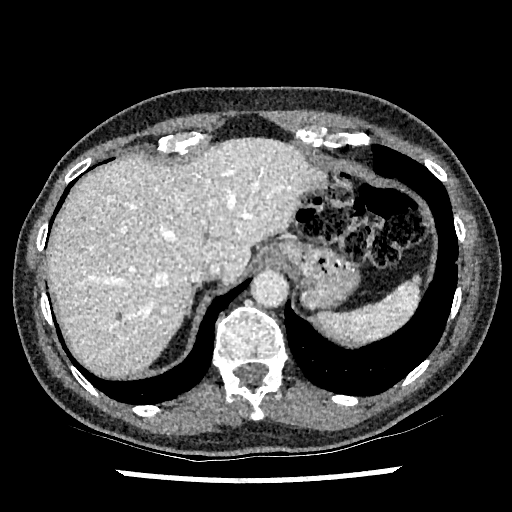
Liver | CT image

The liver appears at x1=48 y1=138 x2=322 y2=376.